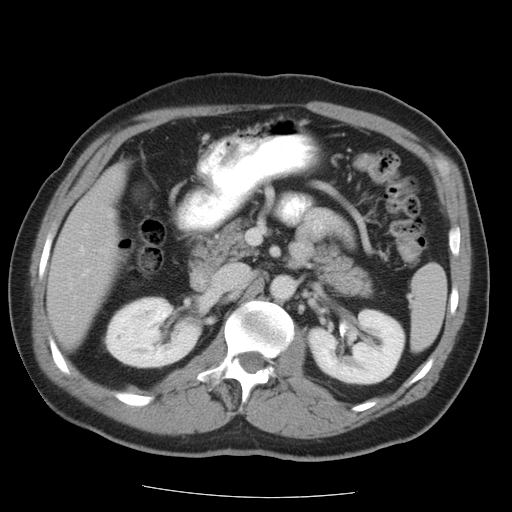
CT slice. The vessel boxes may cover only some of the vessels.
Findings:
* hepatic vessel: box=[81, 247, 84, 254]; box=[86, 269, 89, 271]; box=[75, 296, 76, 298]; box=[108, 215, 111, 216]